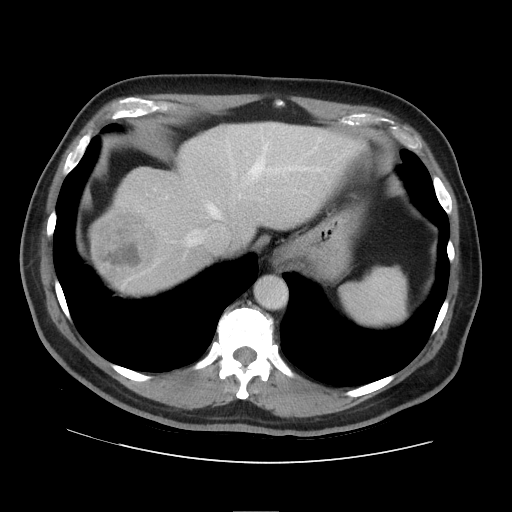 CT image, Liver, Image size 512x512
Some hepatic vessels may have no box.
hepatic vessel: (x1=205, y1=202, x2=221, y2=217), (x1=274, y1=168, x2=280, y2=171), (x1=185, y1=230, x2=199, y2=245), (x1=283, y1=167, x2=293, y2=170), (x1=264, y1=144, x2=267, y2=150), (x1=250, y1=155, x2=271, y2=174) | liver tumor: (x1=93, y1=206, x2=159, y2=273)